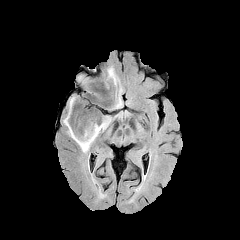
FLAIR MRI.
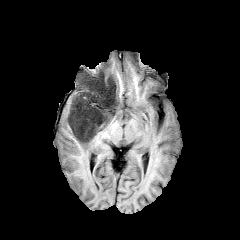
T1-weighted MRI of the same slice.
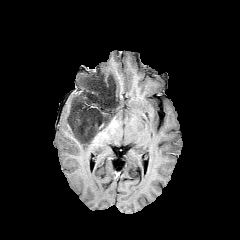
Same slice, post-contrast T1-weighted MR image.
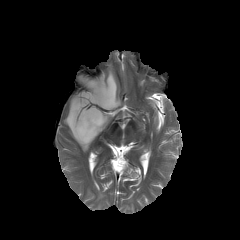
T2-weighted MR.
3 edema regions are located at [x1=116, y1=83, x2=123, y2=108], [x1=106, y1=66, x2=119, y2=85], [x1=63, y1=97, x2=92, y2=152]. 3 non-enhancing tumor core regions are located at [x1=93, y1=74, x2=119, y2=109], [x1=84, y1=79, x2=94, y2=86], [x1=69, y1=109, x2=113, y2=141].